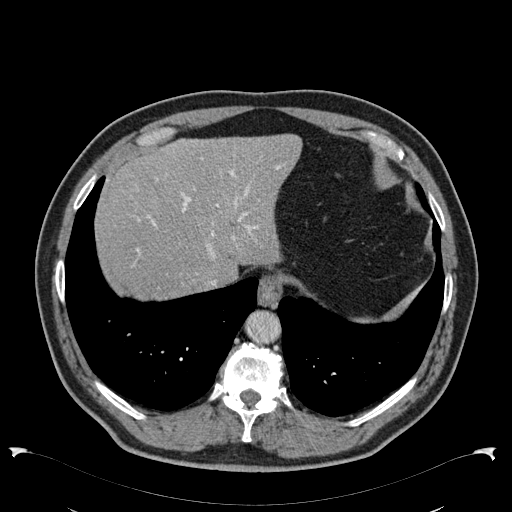
CT image

The liver is bounded by bbox=[95, 135, 301, 298].